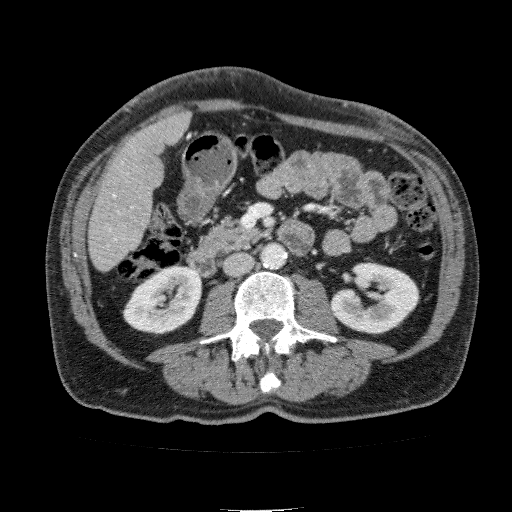

CT slice
Annotated regions:
- liver: box=[89, 110, 192, 270]
- kidney: box=[332, 263, 417, 332]; box=[124, 267, 200, 332]